Slice index 72. 240x240 px. Brain.
FLAIR MR image.
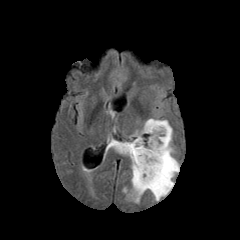
T1-weighted MR image.
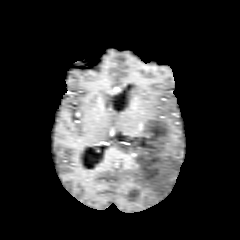
Post-contrast T1-weighted MR.
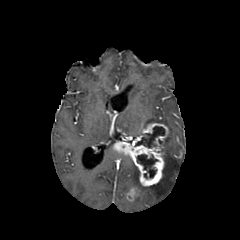
T2-weighted MR image.
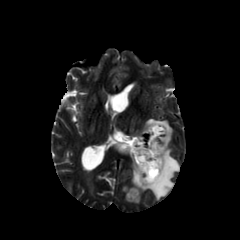
2 edema regions are bounded by (x1=134, y1=118, x2=179, y2=203), (x1=131, y1=160, x2=138, y2=185). 2 enhancing tumor regions are located at (x1=112, y1=122, x2=169, y2=186), (x1=125, y1=186, x2=140, y2=202). 2 non-enhancing tumor core regions appear at (x1=136, y1=127, x2=165, y2=147), (x1=137, y1=154, x2=157, y2=177).